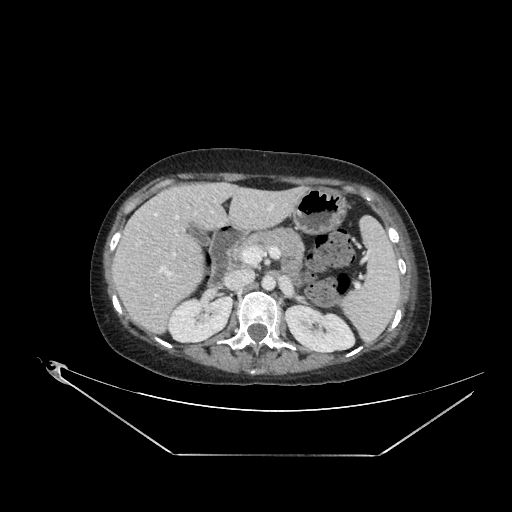 CT image

2 kidney regions are bounded by {"x1": 286, "y1": 306, "x2": 354, "y2": 351}, {"x1": 168, "y1": 297, "x2": 231, "y2": 341}. The liver is at {"x1": 112, "y1": 184, "x2": 307, "y2": 334}.